CT image 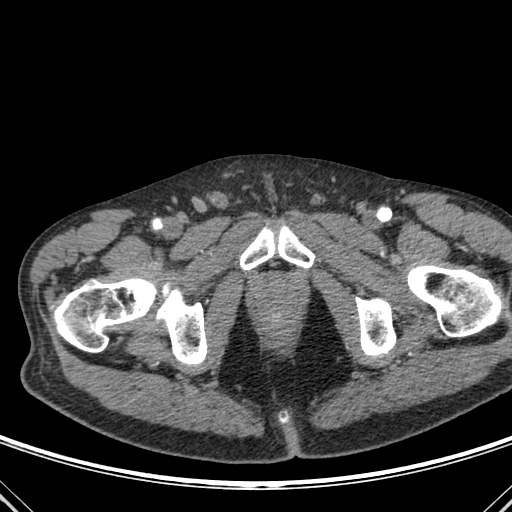 Bone — box=[54, 277, 207, 364]; box=[407, 265, 506, 336]; box=[355, 297, 395, 356]; box=[240, 225, 314, 270].